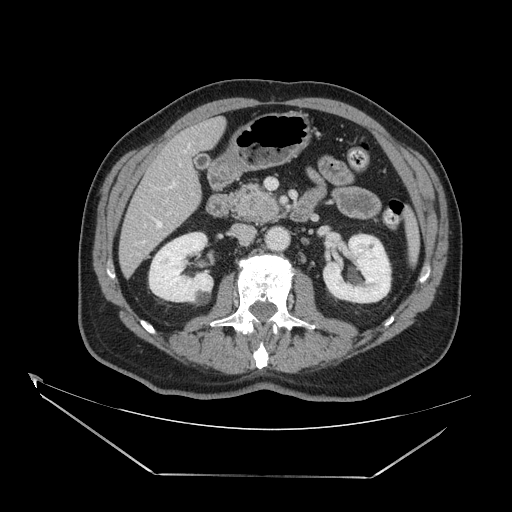 CT | Abdomen

The pancreas appears at box(231, 183, 278, 222). The pancreatic tumor is located at box(245, 194, 273, 215).